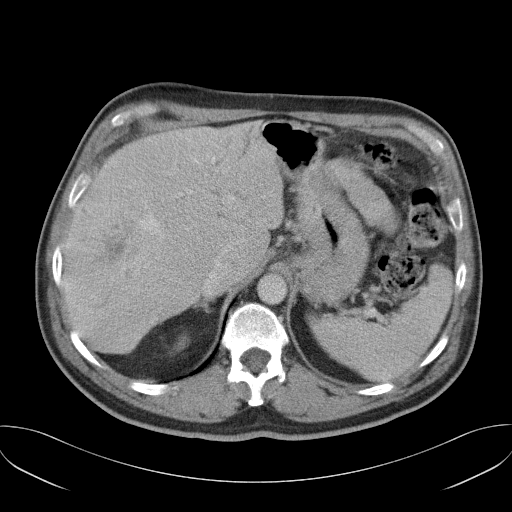 CT slice

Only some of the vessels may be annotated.
{"liver_tumor": ["left=101, top=236, right=126, bottom=262"], "hepatic_vessel": ["left=141, top=217, right=162, bottom=237"]}